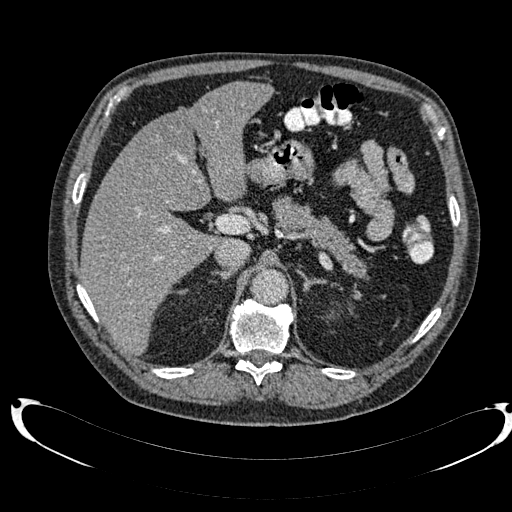

CT scan slice
liver:
  - x1=80, y1=81, x2=273, y2=354
liver_lesion:
  - x1=138, y1=113, x2=188, y2=170